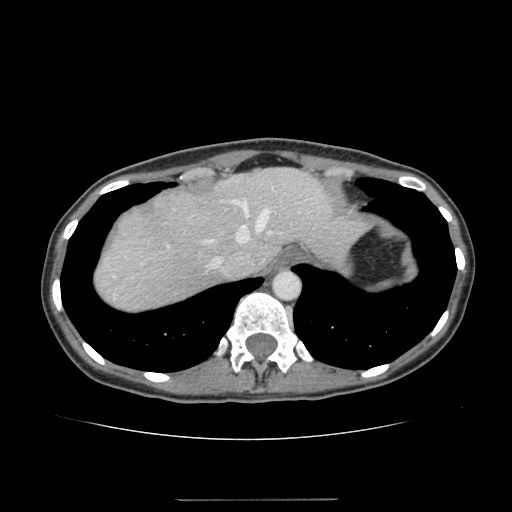

CT image. Abdomen.

• liver: [x1=95, y1=167, x2=365, y2=312]